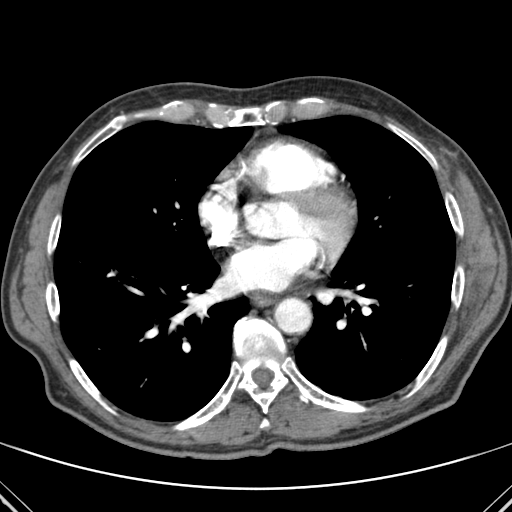 CT slice. Thorax. 512x512. 2 lung regions are bounded by (left=54, top=121, right=252, bottom=420), (left=278, top=116, right=455, bottom=399). 13 bone regions appear at (left=260, top=419, right=268, bottom=427), (left=407, top=337, right=446, bottom=396), (left=451, top=266, right=464, bottom=307), (left=299, top=98, right=323, bottom=103), (left=69, top=360, right=111, bottom=411), (left=46, top=283, right=59, bottom=320), (left=389, top=124, right=437, bottom=167), (left=47, top=215, right=60, bottom=253), (left=164, top=101, right=181, bottom=108), (left=209, top=102, right=279, bottom=127), (left=174, top=318, right=366, bottom=430), (left=73, top=117, right=123, bottom=164), (left=445, top=193, right=463, bottom=235).